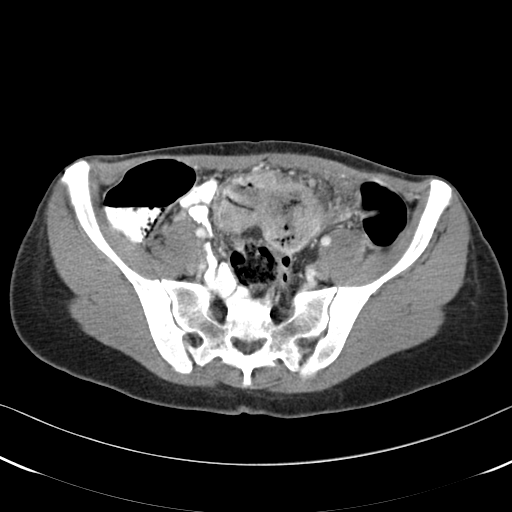

Image size 512x512 | Computed tomography

Findings:
* colon tumor: box=[214, 173, 322, 250]